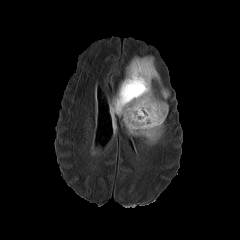
FLAIR magnetic resonance.
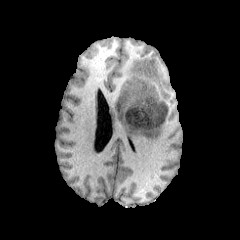
T1-weighted MR image of the same slice.
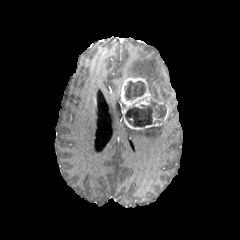
Post-contrast T1-weighted MR of the same slice.
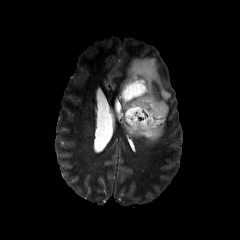
T2-weighted MR.
Image size 240x240
enhancing tumor: [119, 77, 163, 129], [145, 112, 161, 128] | edema: [109, 92, 125, 130], [125, 57, 170, 100], [124, 121, 164, 146] | non-enhancing tumor core: [125, 102, 166, 128], [124, 81, 145, 101]